Slice index 58. Field of view 452x452 mm. Abdomen. Computed tomography. 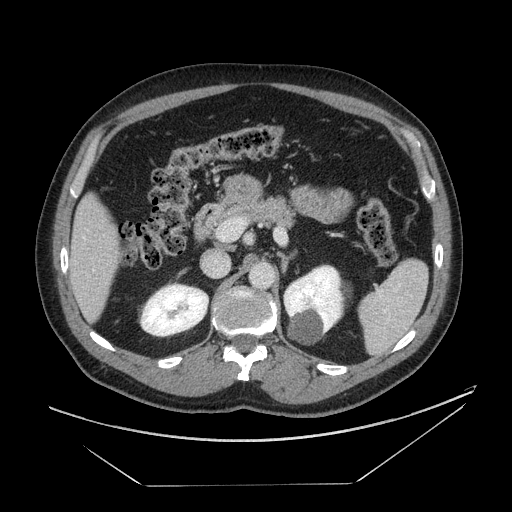

The pancreas lies within <bbox>222, 196, 295, 227</bbox>.